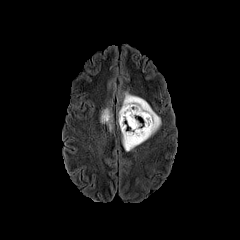
FLAIR MR.
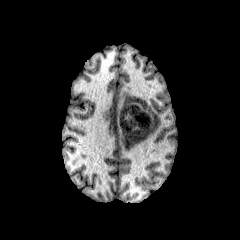
T1-weighted magnetic resonance.
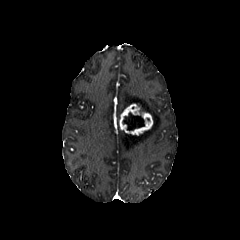
Post-contrast T1-weighted MRI.
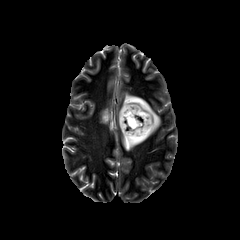
Same slice, T2-weighted MR.
Enhancing tumor: 119 104 153 135.
Edema: 117 92 161 151, 100 107 110 128.
Non-enhancing tumor core: 121 112 144 130.